CT slice, Liver 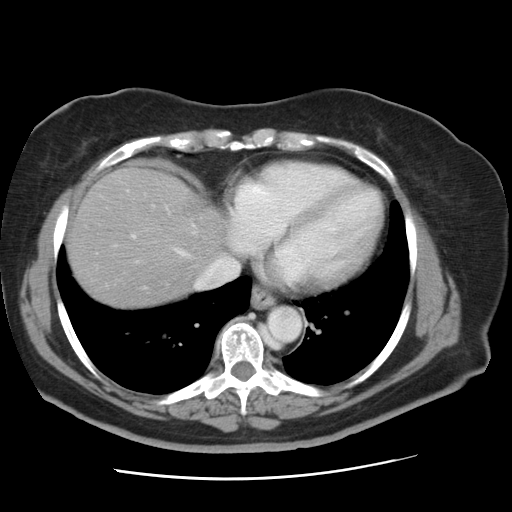

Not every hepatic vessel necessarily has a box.
Hepatic vessel: (left=175, top=248, right=190, bottom=257), (left=131, top=235, right=133, bottom=237), (left=195, top=256, right=229, bottom=289).